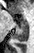

MR. Medial temporal lobe. Image size 34x53.

The posterior hippocampus appears at bbox(14, 23, 28, 42). The anterior hippocampus lies within bbox(21, 18, 27, 23).